Image size 34x49, Hippocampus, MR image, Slice 33 of 39

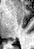 posterior_hippocampus:
  - (11, 39, 14, 41)